Hippocampus, MRI 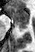

<segmentation>
  <anterior_hippocampus>(8, 6, 29, 23)</anterior_hippocampus>
  <posterior_hippocampus>(14, 24, 28, 31)</posterior_hippocampus>
</segmentation>